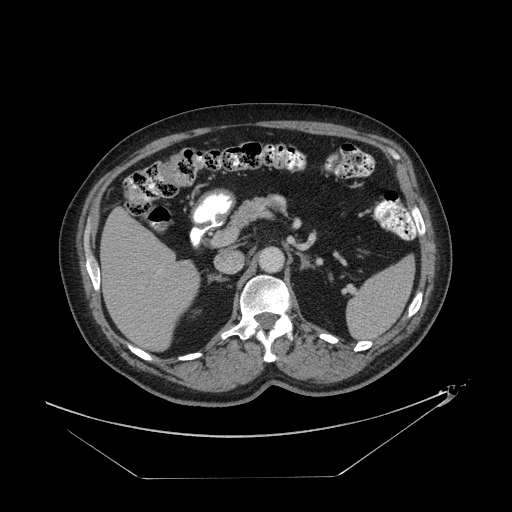
512x512 | Computed tomography
Segmented structures:
- colon tumor: (x1=159, y1=154, x2=188, y2=185)